Computed tomography 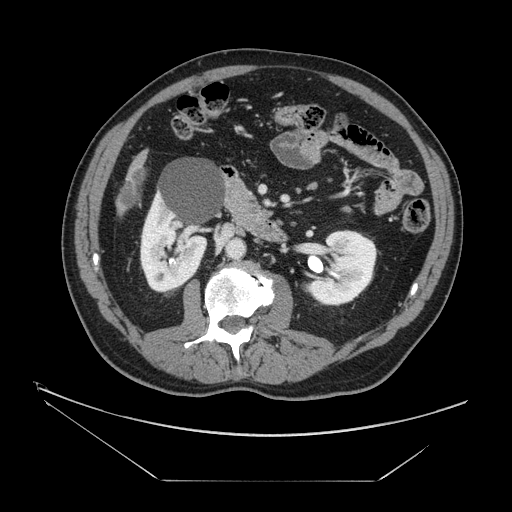

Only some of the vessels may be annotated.
{
  "liver_tumor": [
    "120 173 141 206"
  ]
}